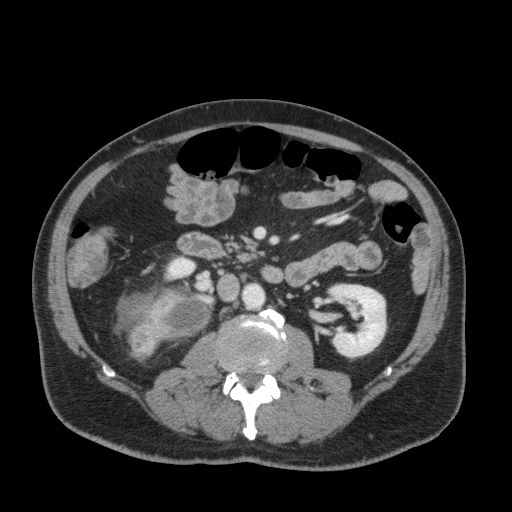

CT scan slice | Abdomen

kidney: box=[330, 285, 385, 356]; box=[167, 258, 194, 278]